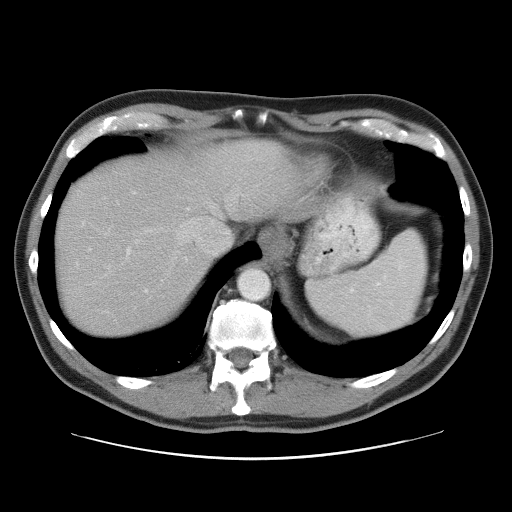
CT slice | 512x512 px
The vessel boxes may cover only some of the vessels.
hepatic_vessel:
  - <bbox>82, 223, 83, 224</bbox>
  - <bbox>225, 172, 228, 172</bbox>
  - <bbox>200, 196, 221, 216</bbox>
  - <bbox>88, 248, 89, 250</bbox>
  - <bbox>144, 290, 147, 292</bbox>
  - <bbox>126, 248, 130, 255</bbox>
  - <bbox>184, 207, 190, 209</bbox>
  - <bbox>226, 187, 246, 201</bbox>
  - <bbox>177, 218, 205, 245</bbox>